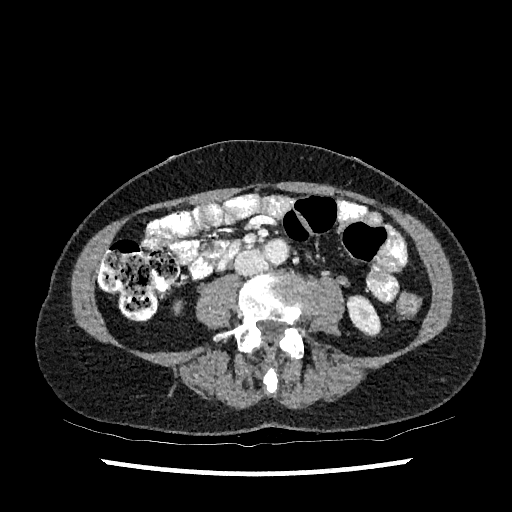 Image size 512x512. Abdomen. Computed tomography. The kidney is at 348, 297, 379, 333.